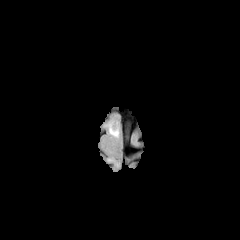
FLAIR MRI.
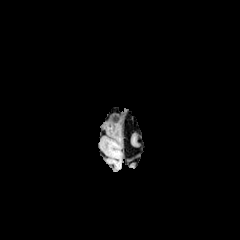
T1-weighted MR image.
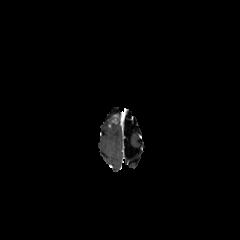
Post-contrast T1-weighted magnetic resonance.
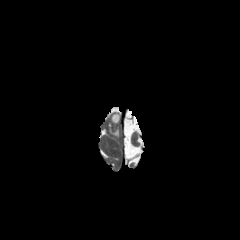
T2-weighted magnetic resonance of the same slice.
Brain
The edema is bounded by 108 127 117 137. The enhancing tumor lies within 111 114 119 123.